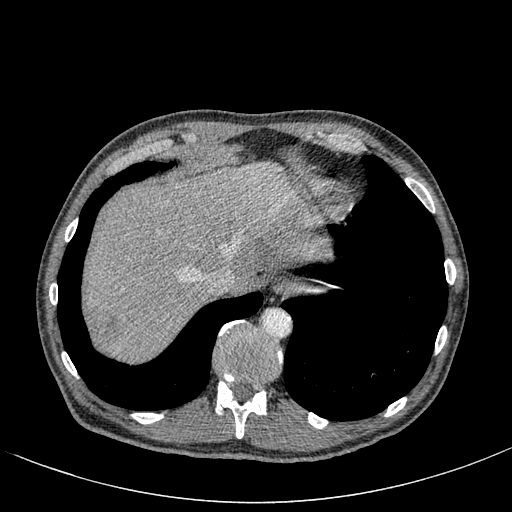

Computed tomography; 512x512 px
The liver lies within <box>86,163,332,358</box>. 3 focal liver lesion regions appear at <box>281,200,303,223</box>, <box>86,307,121,349</box>, <box>106,269,117,278</box>.